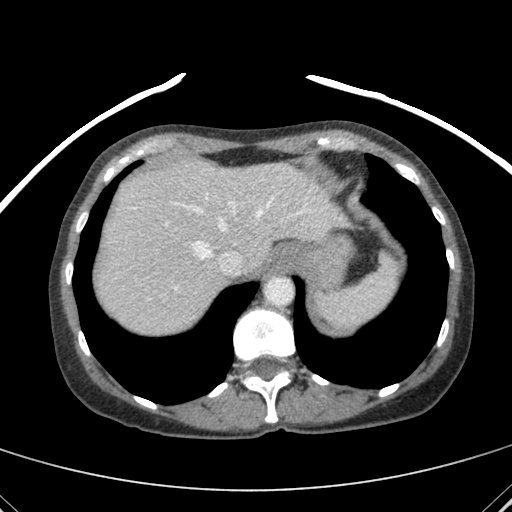
Computed tomography. Liver at [96, 156, 343, 334].